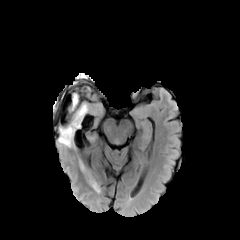
FLAIR MR.
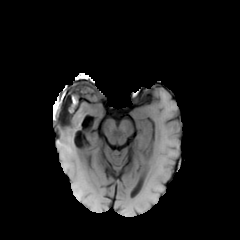
Same slice, T1-weighted MRI.
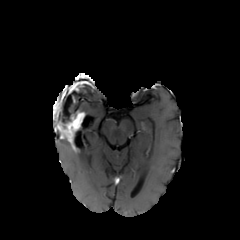
Post-contrast T1-weighted MR image of the same slice.
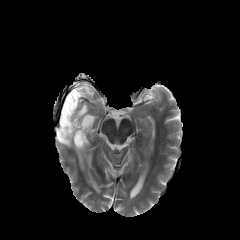
T2-weighted magnetic resonance of the same slice.
Non-enhancing tumor core: bounding box (left=54, top=86, right=80, bottom=130).
Enhancing tumor: bounding box (left=56, top=112, right=84, bottom=141).
Edema: bounding box (left=71, top=95, right=88, bottom=114), (left=58, top=137, right=71, bottom=150).